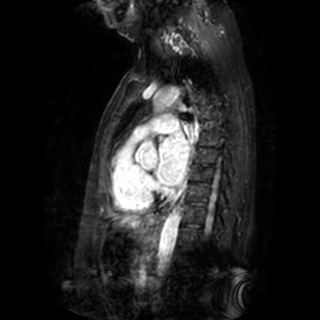 Cardiac. Magnetic resonance.

The left atrium lies within bbox=[156, 132, 188, 185].